512x512. Field of view 400 mm wide, 0.70 mm slice spacing. CT.
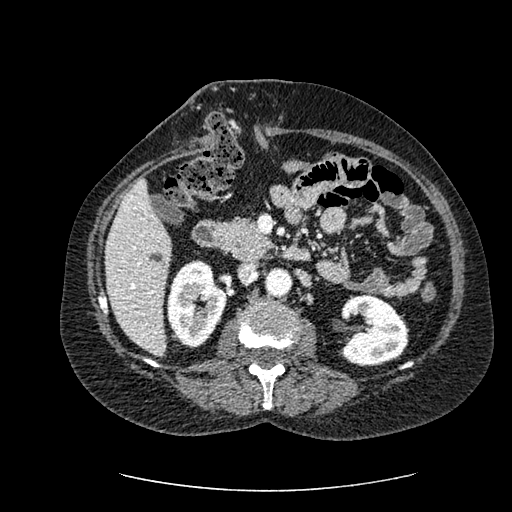

Kidney: bounding box 342:295:407:365, 168:261:225:346.
Hepatic lesion: bounding box 148:252:162:262.
Liver: bounding box 105:177:170:355.